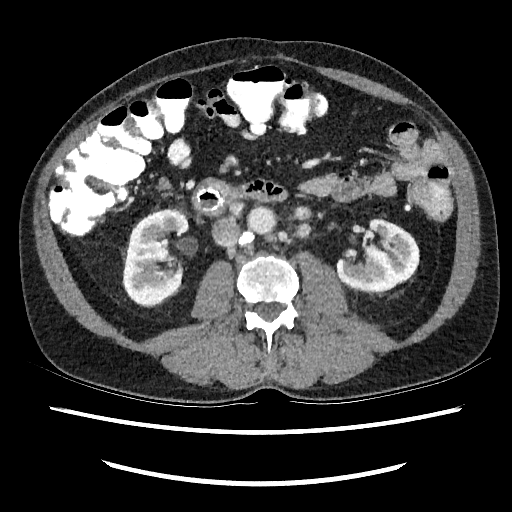
Abdomen | CT slice
• kidney: x1=124, y1=210, x2=187, y2=304; x1=337, y1=220, x2=418, y2=292